240x240 px | Slice index 124 | Brain
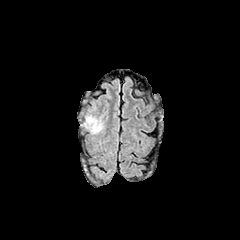
FLAIR MR.
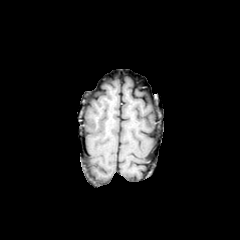
T1-weighted magnetic resonance.
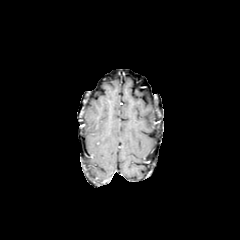
Post-contrast T1-weighted MRI.
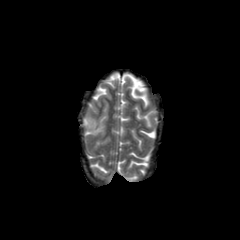
T2-weighted MR.
The edema appears at rect(92, 120, 100, 132).